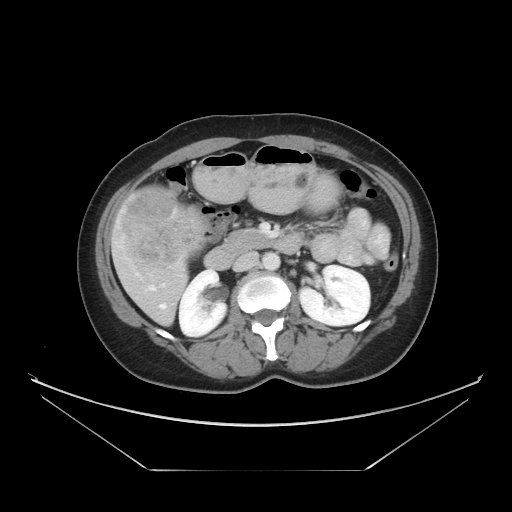 Liver | CT slice
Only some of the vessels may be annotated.
liver tumor: rect(118, 189, 203, 278)